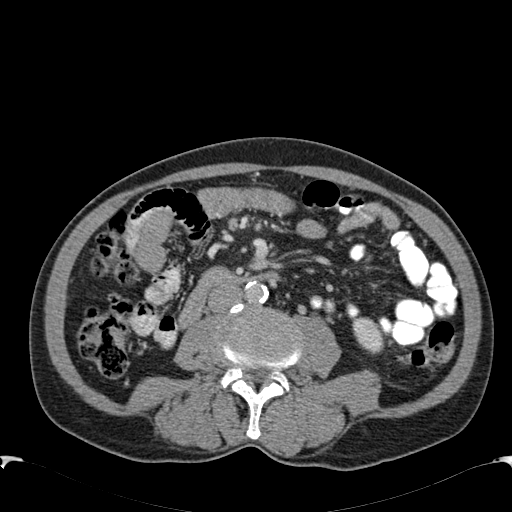

Image size 512x512. Abdomen. CT scan slice. Kidney = bbox(353, 317, 382, 352).